Slice index 47. Image width 240 mm.
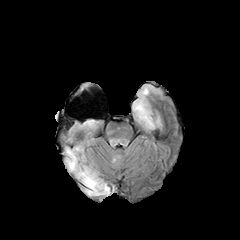
FLAIR MR.
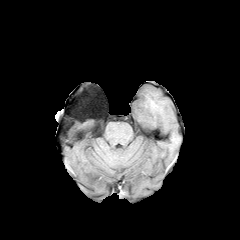
T1-weighted MR image.
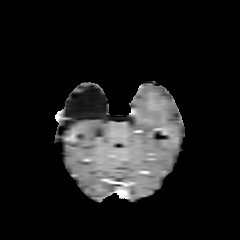
Same slice, post-contrast T1-weighted MR image.
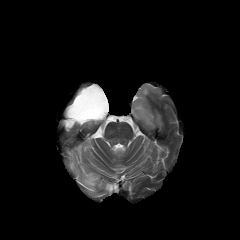
T2-weighted magnetic resonance.
{"edema": ["[x1=66, y1=140, x2=111, y2=195]", "[x1=134, y1=102, x2=151, y2=123]", "[x1=84, y1=120, x2=99, y2=125]"]}